240x240, Head
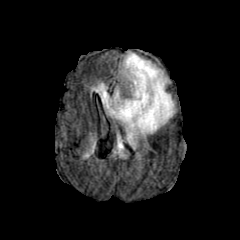
FLAIR magnetic resonance.
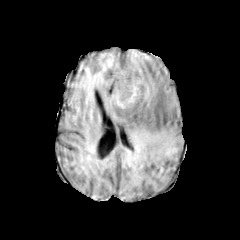
Same slice, T1-weighted MRI.
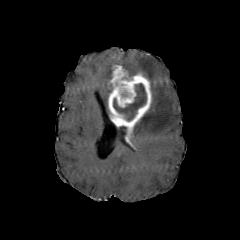
Post-contrast T1-weighted magnetic resonance.
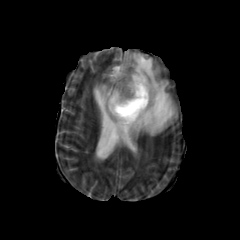
T2-weighted MRI.
Non-enhancing tumor core: rect(113, 83, 146, 121).
Edema: rect(92, 83, 110, 114); rect(123, 51, 175, 136); rect(117, 134, 123, 150).
Enhancing tumor: rect(108, 65, 151, 128).